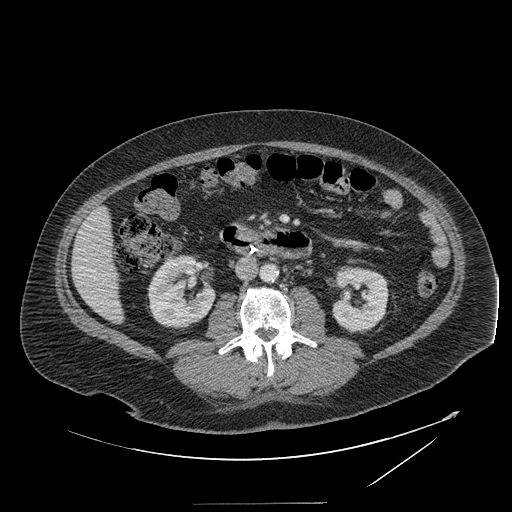

Image size 512x512; CT
The pancreas lies within [241, 231, 256, 240].